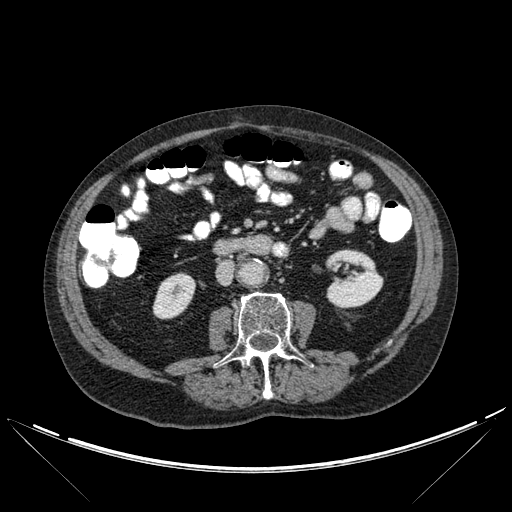

512x512 px, Computed tomography

Bone: box=[223, 292, 293, 398].
Kidney: box=[153, 274, 195, 318]; box=[327, 250, 382, 307].